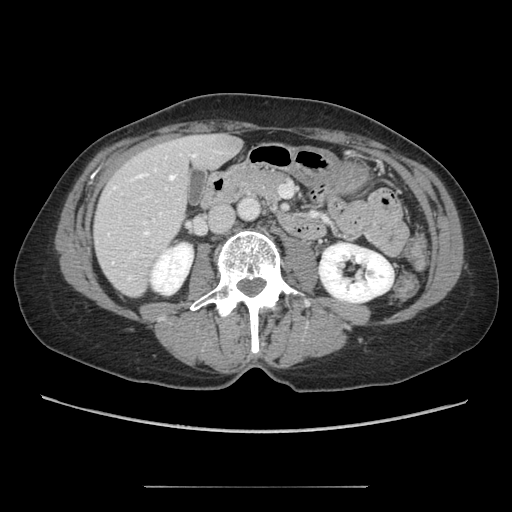

CT slice
* pancreas: l=221, t=164, r=292, b=213